CT scan slice, Abdomen 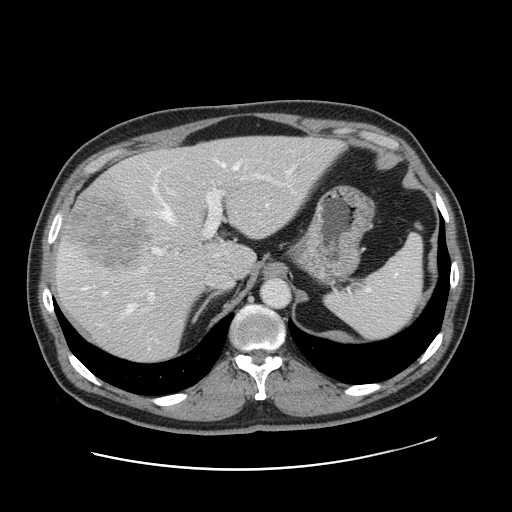

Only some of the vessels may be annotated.
Liver tumor at (left=64, top=195, right=153, bottom=266).
Hepatic vessel at (left=168, top=190, right=174, bottom=193), (left=220, top=239, right=223, bottom=244), (left=266, top=203, right=267, bottom=205), (left=148, top=246, right=164, bottom=254), (left=234, top=162, right=239, bottom=169), (left=154, top=206, right=173, bottom=220), (left=214, top=157, right=225, bottom=166), (left=253, top=173, right=282, bottom=183), (left=242, top=176, right=245, bottom=178), (left=151, top=169, right=161, bottom=197), (left=205, top=186, right=231, bottom=235), (left=148, top=291, right=153, bottom=298), (left=286, top=168, right=292, bottom=173), (left=175, top=251, right=178, bottom=253).